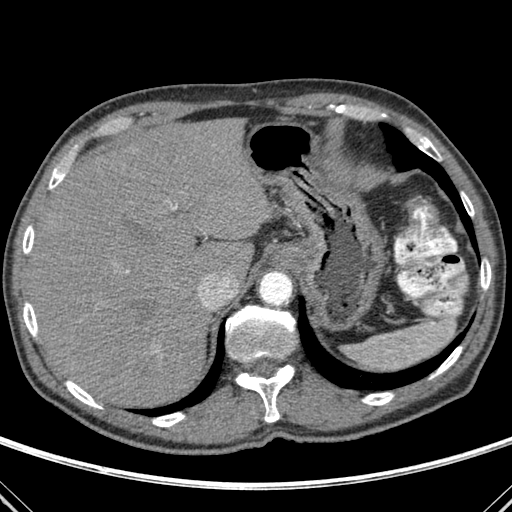 CT

12 bone regions are bounded by left=362, top=392, right=393, bottom=405; left=152, top=412, right=184, bottom=426; left=49, top=168, right=64, bottom=188; left=461, top=192, right=474, bottom=216; left=236, top=365, right=293, bottom=422; left=226, top=306, right=296, bottom=365; left=411, top=132, right=441, bottom=160; left=431, top=346, right=462, bottom=377; left=23, top=303, right=37, bottom=336; left=480, top=259, right=491, bottom=290; left=22, top=226, right=34, bottom=253; left=66, top=381, right=101, bottom=408. The liver is at left=27, top=118, right=273, bottom=407. 3 lung regions are bounded by left=130, top=322, right=224, bottom=415; left=298, top=297, right=467, bottom=389; left=379, top=123, right=476, bottom=250.